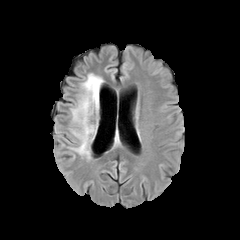
FLAIR MR image.
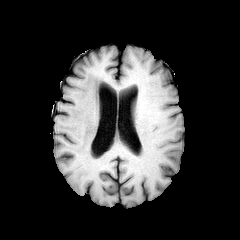
T1-weighted MR.
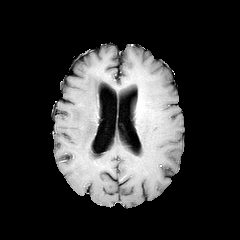
Post-contrast T1-weighted magnetic resonance.
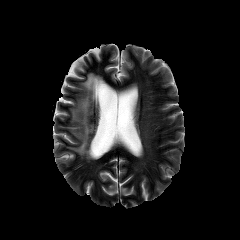
Same slice, T2-weighted MR image.
Head
Segmented structures:
• edema: x1=70, y1=73, x2=103, y2=159